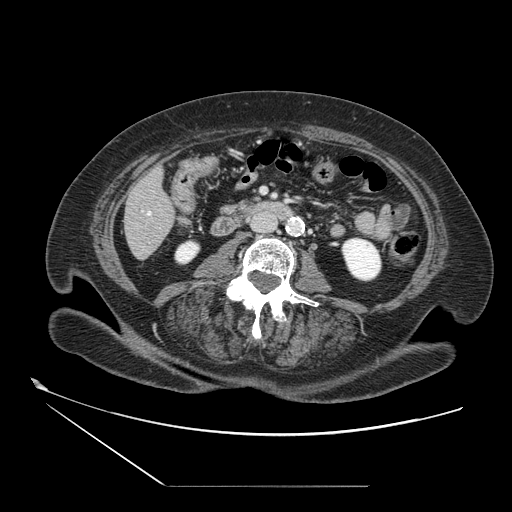 CT slice | Abdomen
<segmentation>
  <pancreas>bbox(223, 204, 245, 218)</pancreas>
</segmentation>